Head
FLAIR MR image.
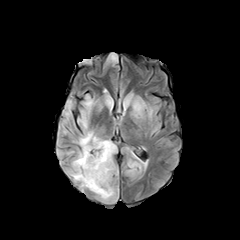
T1-weighted MRI.
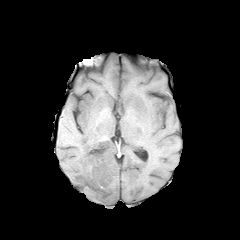
Post-contrast T1-weighted magnetic resonance.
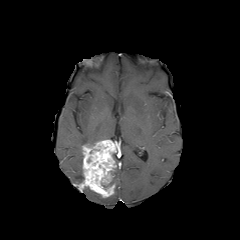
T2-weighted MR.
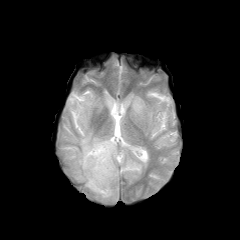
The enhancing tumor lies within [82, 140, 116, 197]. 4 edema regions appear at [63, 124, 73, 133], [120, 96, 145, 119], [66, 94, 103, 185], [64, 99, 74, 120]. The non-enhancing tumor core is at [109, 162, 116, 193].